512x512 | Image width 387 mm | Slice 332 of 811 | CT 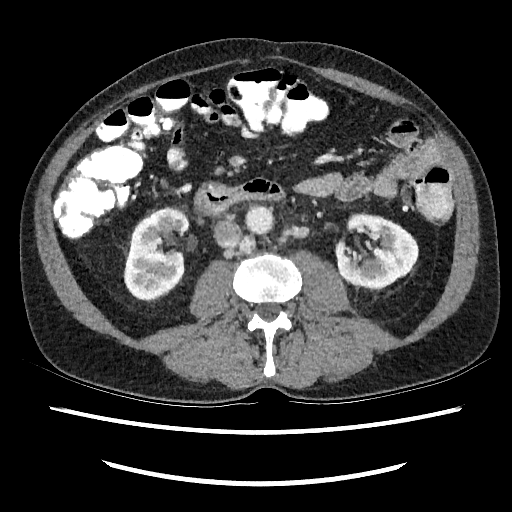

• kidney: x1=336 y1=215 x2=417 y2=287, x1=125 y1=209 x2=188 y2=298